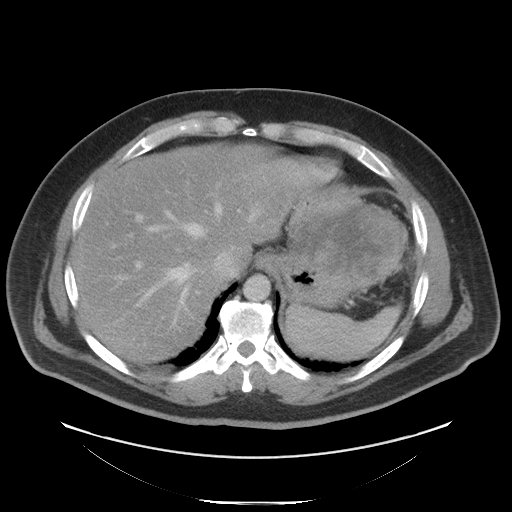

CT image
pancreatic_tumor:
  - [288, 203, 405, 284]
pancreas:
  - [342, 275, 367, 287]
  - [381, 242, 404, 279]